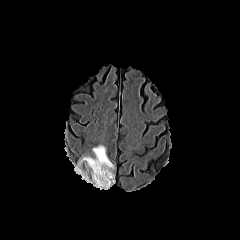
FLAIR magnetic resonance.
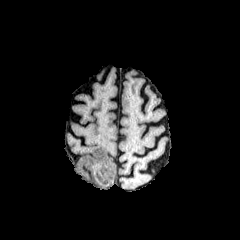
Same slice, T1-weighted MR image.
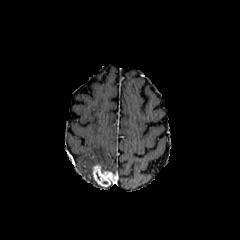
Post-contrast T1-weighted MR.
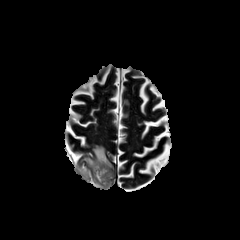
Same slice, T2-weighted MR.
Brain.
The edema is at {"x1": 79, "y1": 146, "x2": 114, "y2": 170}. The enhancing tumor is at {"x1": 91, "y1": 163, "x2": 115, "y2": 187}.